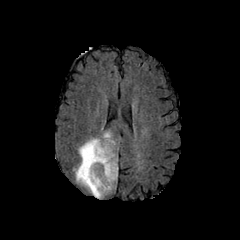
FLAIR MR image.
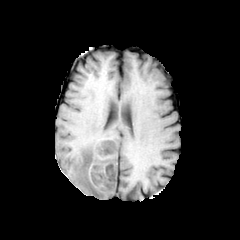
T1-weighted MR image.
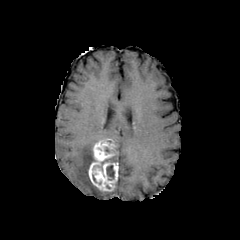
Post-contrast T1-weighted MR.
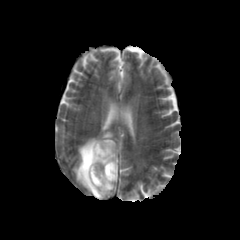
T2-weighted MR image of the same slice.
240x240 px
The enhancing tumor lies within <bbox>88, 138, 118, 192</bbox>. The non-enhancing tumor core is at <bbox>106, 165, 114, 177</bbox>. 2 edema regions are located at <bbox>102, 131, 112, 138</bbox>, <bbox>73, 137, 103, 198</bbox>.